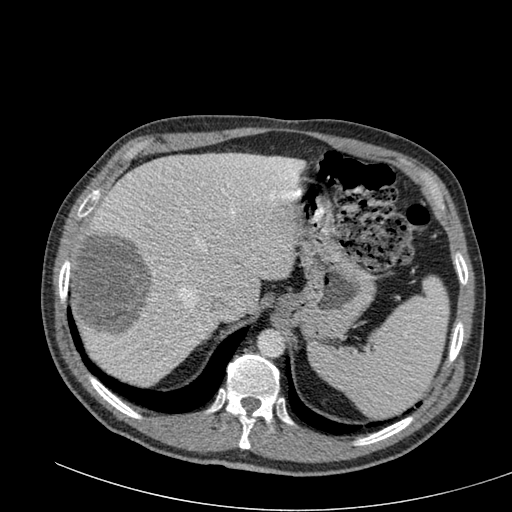

CT scan slice | 512x512 px | Liver
Hepatic lesion — (left=71, top=234, right=151, bottom=334).
Liver — (left=311, top=214, right=329, bottom=228), (left=79, top=153, right=300, bottom=385).